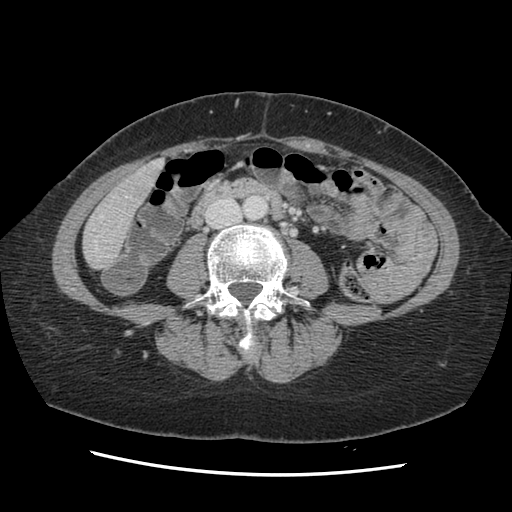 CT image. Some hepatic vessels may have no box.
{
  "hepatic_vessel": [
    "bbox(99, 215, 102, 218)",
    "bbox(149, 182, 150, 184)",
    "bbox(95, 240, 97, 250)"
  ]
}